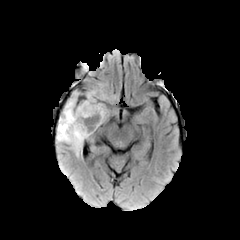
FLAIR MR.
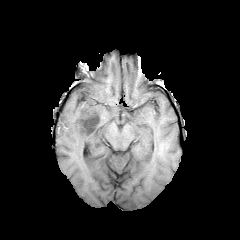
T1-weighted MRI.
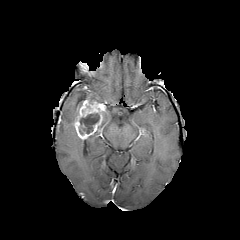
Same slice, post-contrast T1-weighted MR.
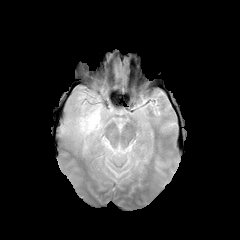
T2-weighted magnetic resonance.
240x240. Head.
Non-enhancing tumor core = (80, 113, 99, 133), (87, 120, 103, 138).
Edema = (57, 87, 108, 155).
Enhancing tumor = (74, 100, 104, 139).